Field of view 373x373 mm, 512x512 px, CT, Abdomen 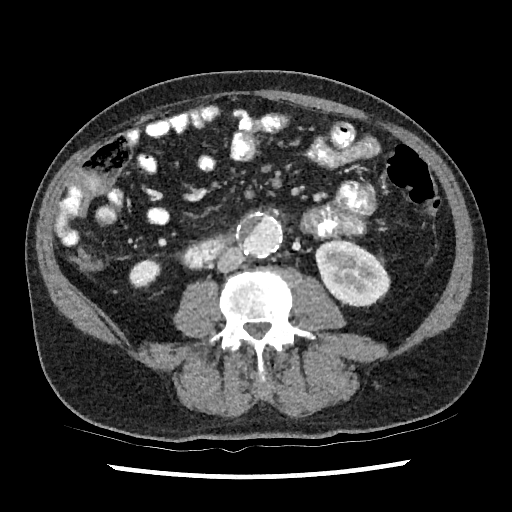

Kidney: bounding box [130, 260, 159, 286], [318, 241, 389, 305].